CT scan slice | 512x512 px | Slice 73/112 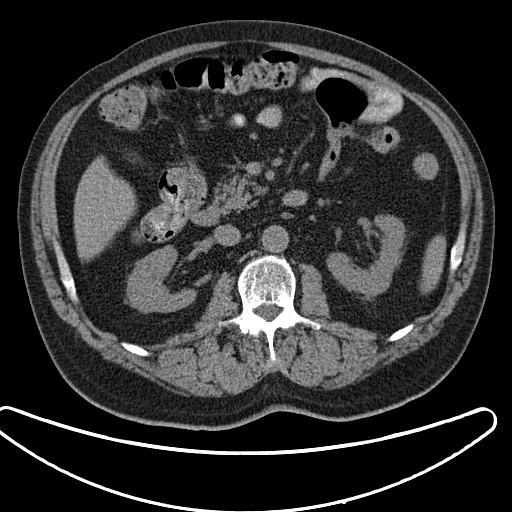 {"spleen": [{"x1": 423, "y1": 237, "x2": 444, "y2": 290}]}